FLAIR MR image.
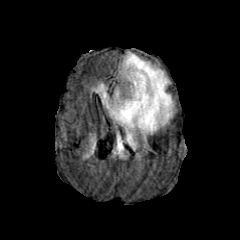
T1-weighted MR.
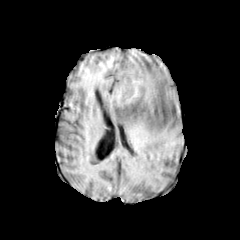
Post-contrast T1-weighted MRI.
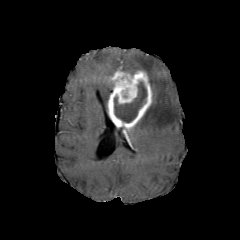
T2-weighted magnetic resonance.
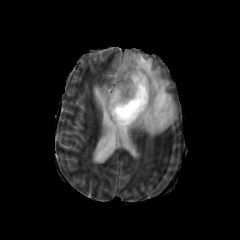
Brain; Image size 240x240
<segmentation>
  <enhancing_tumor>108 65 152 129</enhancing_tumor>
  <non-enhancing_tumor_core>114 82 147 123</non-enhancing_tumor_core>
  <edema>116 133 123 149, 93 84 108 108, 121 51 173 134</edema>
</segmentation>